FLAIR magnetic resonance.
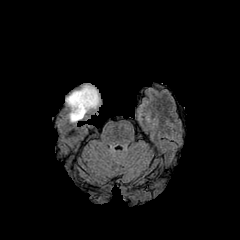
T1-weighted MR.
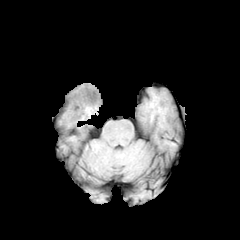
Post-contrast T1-weighted magnetic resonance.
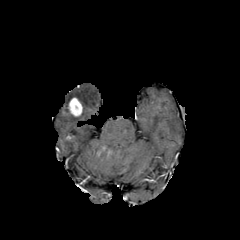
T2-weighted MR.
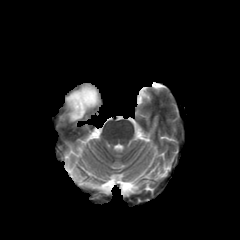
Edema = 65:84:100:122.
Enhancing tumor = 68:98:82:116.